Image size 512x512 | CT slice | Image width 496 mm 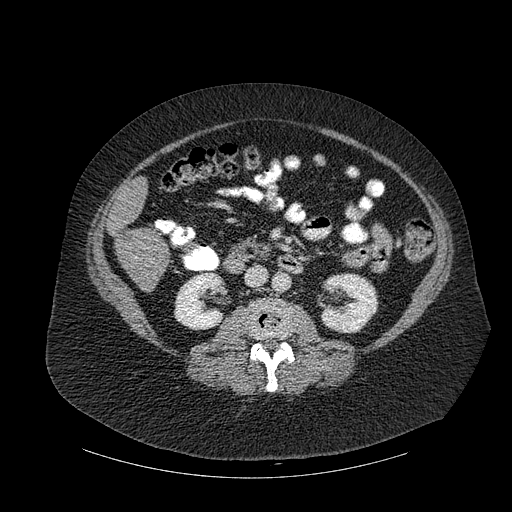

Bone = {"x1": 247, "y1": 301, "x2": 295, "y2": 338}, {"x1": 250, "y1": 343, "x2": 294, "y2": 391}.
Kidney = {"x1": 322, "y1": 274, "x2": 377, "y2": 332}, {"x1": 175, "y1": 273, "x2": 221, "y2": 329}.
Liver = {"x1": 108, "y1": 176, "x2": 169, "y2": 290}.